240x240 px, Brain, Slice index 123
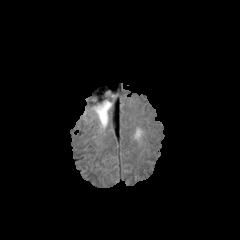
FLAIR MR image.
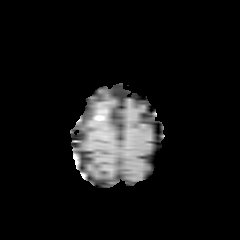
T1-weighted MR image.
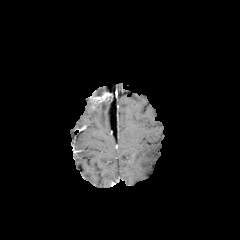
Post-contrast T1-weighted magnetic resonance.
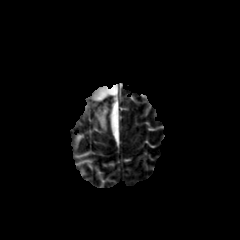
T2-weighted MR.
edema: l=83, t=98, r=111, b=132